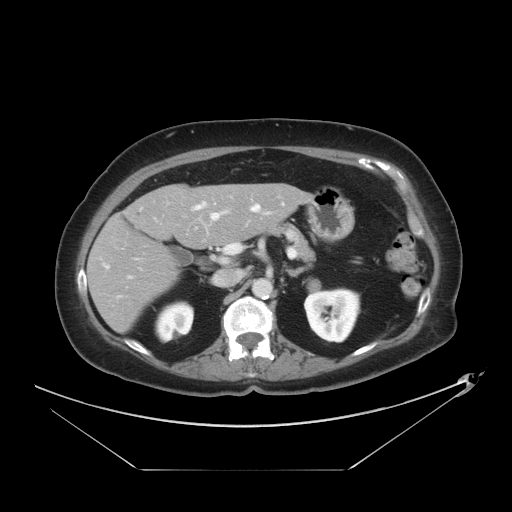
512x512 px | Abdomen | CT
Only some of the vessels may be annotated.
• hepatic vessel: x1=282, y1=203, x2=283, y2=204; x1=194, y1=202, x2=206, y2=209; x1=264, y1=212, x2=270, y2=214; x1=222, y1=242, x2=241, y2=253; x1=210, y1=211, x2=227, y2=220; x1=128, y1=276, x2=131, y2=277; x1=103, y1=264, x2=108, y2=267; x1=214, y1=203, x2=215, y2=204; x1=251, y1=204, x2=259, y2=211